FLAIR MR.
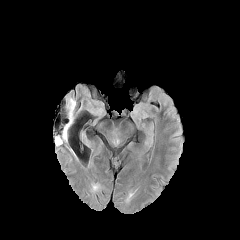
T1-weighted MRI.
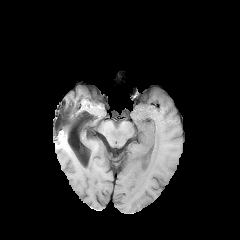
Post-contrast T1-weighted magnetic resonance.
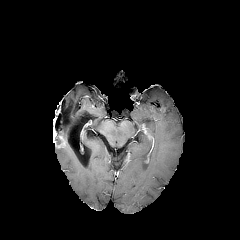
T2-weighted magnetic resonance.
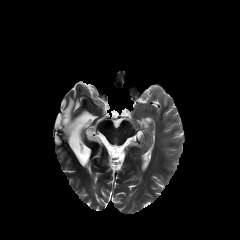
240x240 px.
<segmentation>
  <edema>63:98:76:139</edema>
</segmentation>